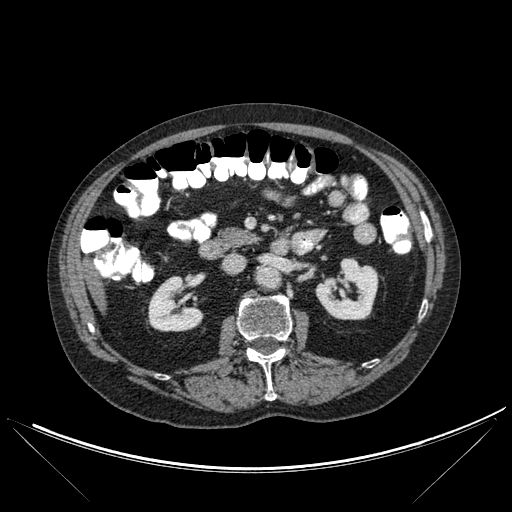
512x512 px; CT
Liver = (87, 277, 105, 310), (83, 264, 92, 275).
Kidney = (316, 259, 377, 319), (149, 277, 202, 330), (186, 276, 201, 286).
Bone = (246, 348, 285, 400), (237, 295, 291, 340).